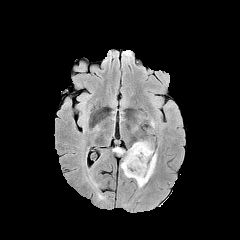
FLAIR MR image.
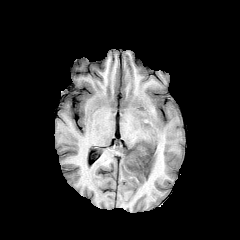
T1-weighted MR image.
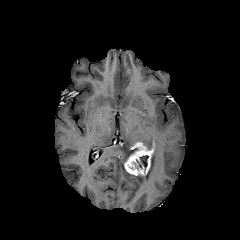
Post-contrast T1-weighted MR.
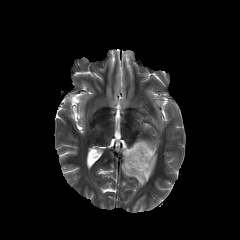
T2-weighted MR.
Image size 240x240, Head
{
  "enhancing_tumor": [
    "x1=124, y1=142, x2=153, y2=175"
  ],
  "non-enhancing_tumor_core": [
    "x1=132, y1=155, x2=148, y2=173"
  ],
  "edema": [
    "x1=121, y1=140, x2=157, y2=187",
    "x1=112, y1=147, x2=125, y2=155"
  ]
}